Image width 372 mm, CT, Abdomen, Slice index 37

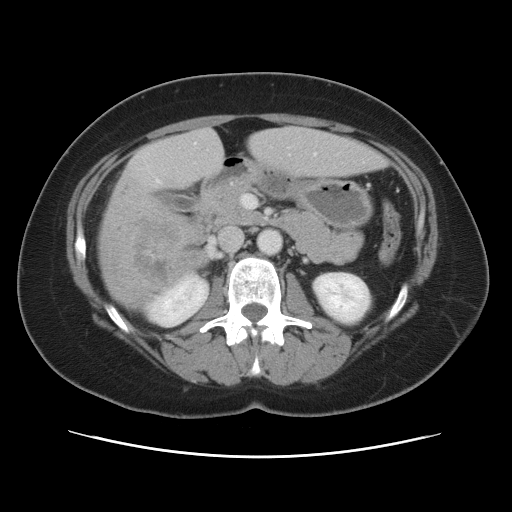
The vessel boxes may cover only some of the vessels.
- liver tumor: 129, 217, 181, 289